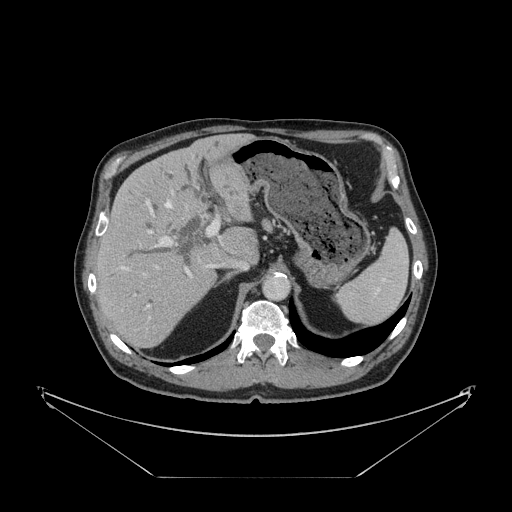
Image size 512x512 | Abdomen | CT scan slice
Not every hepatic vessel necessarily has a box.
hepatic vessel: bbox(171, 192, 172, 194); bbox(145, 305, 149, 308); bbox(165, 201, 171, 207); bbox(185, 269, 190, 276); bbox(207, 265, 217, 267); bbox(120, 267, 127, 269); bbox(154, 266, 157, 267); bbox(147, 230, 151, 232); bbox(206, 219, 218, 235); bbox(156, 236, 172, 246); bbox(147, 201, 151, 213)